FLAIR MR.
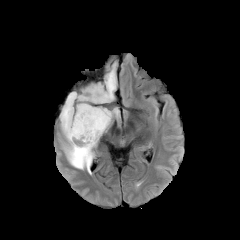
T1-weighted MR image.
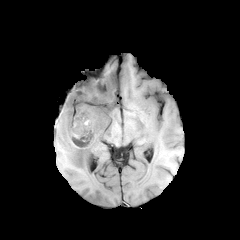
Post-contrast T1-weighted MR image.
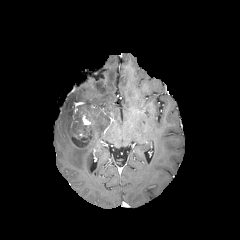
T2-weighted MR image.
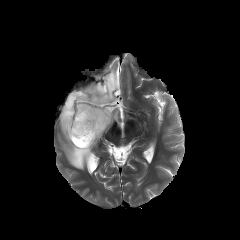
Enhancing tumor = l=81, t=112, r=90, b=125.
Non-enhancing tumor core = l=72, t=97, r=112, b=148.
Edema = l=60, t=70, r=117, b=173; l=110, t=107, r=119, b=120.